Abdomen. Computed tomography. Slice 54/88.
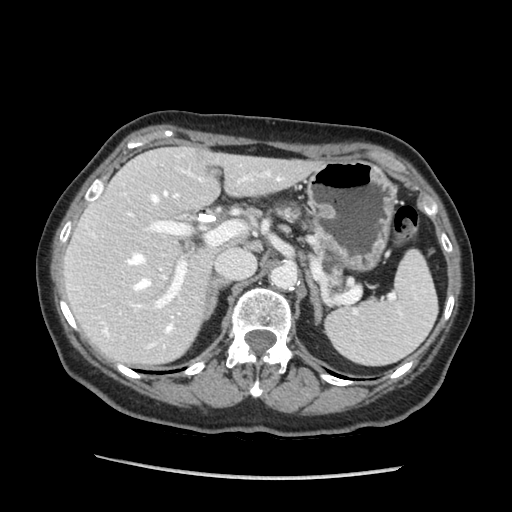 pancreas:
  - left=321, top=241, right=344, bottom=287
  - left=274, top=204, right=303, bottom=221